Liver; CT image; Slice 216 of 432; Image size 512x512
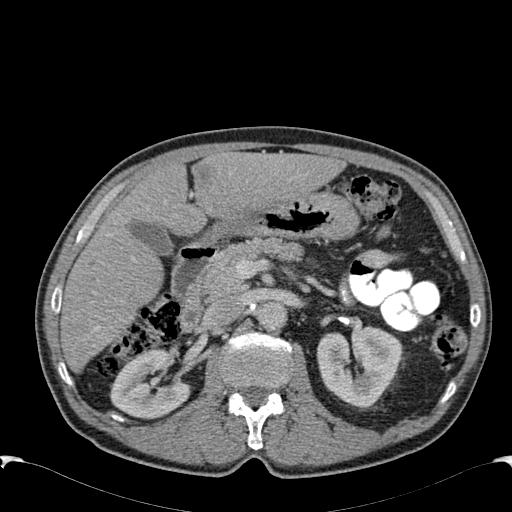
Segmented structures:
• focal liver lesion: l=196, t=164, r=216, b=186
• liver: l=192, t=153, r=343, b=221; l=60, t=162, r=205, b=371
• kidney: l=111, t=350, r=189, b=418; l=317, t=327, r=401, b=407